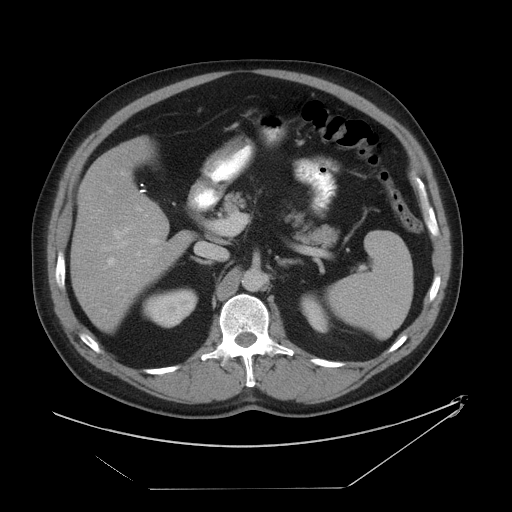

512x512 px; Computed tomography
The spleen is at <box>330,231,413,338</box>.